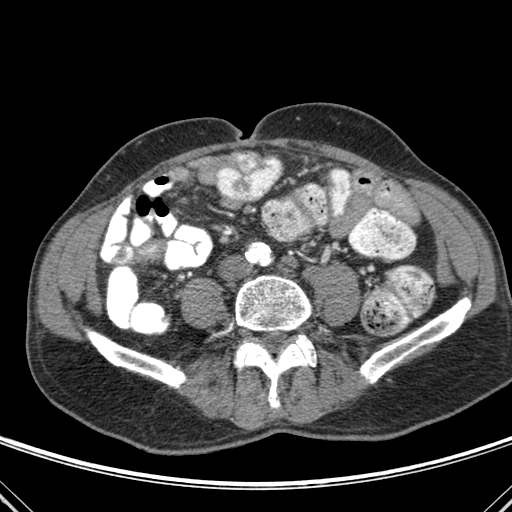

CT image.

bone:
  - region(86, 329, 186, 387)
  - region(235, 336, 316, 407)
  - region(360, 297, 470, 383)
  - region(235, 276, 311, 333)